FLAIR magnetic resonance.
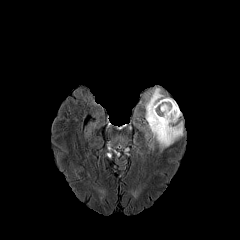
T1-weighted MR image.
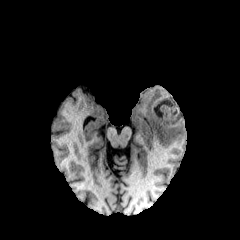
Post-contrast T1-weighted MR.
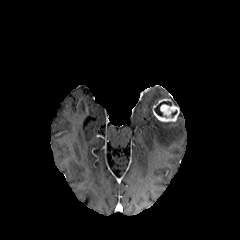
T2-weighted MRI.
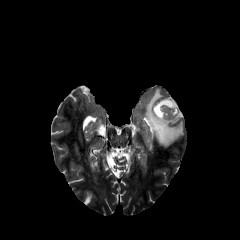
Head | 240x240 px
The enhancing tumor is located at region(152, 99, 178, 122). The edema appears at region(142, 88, 183, 152). The non-enhancing tumor core appears at region(154, 101, 171, 116).